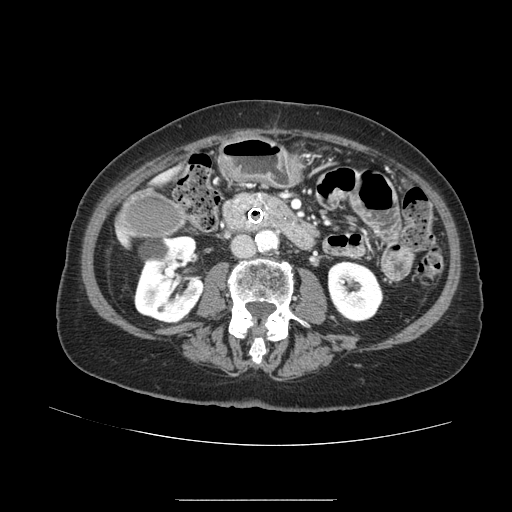

Computed tomography
pancreas:
  - {"x1": 234, "y1": 193, "x2": 295, "y2": 219}